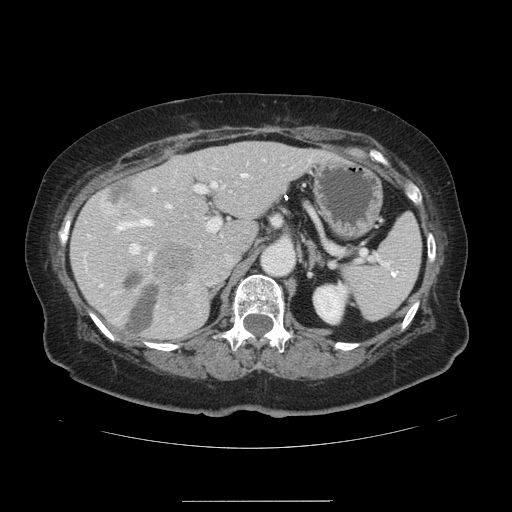
CT slice; Liver; Image size 512x512
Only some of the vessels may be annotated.
hepatic_vessel:
  - (left=193, top=184, right=206, bottom=191)
  - (left=147, top=253, right=151, bottom=259)
  - (left=152, top=187, right=155, bottom=190)
  - (left=116, top=218, right=151, bottom=229)
  - (left=206, top=217, right=220, bottom=231)
  - (left=241, top=173, right=245, bottom=176)
  - (left=210, top=181, right=215, bottom=186)
  - (left=129, top=243, right=138, bottom=253)
  - (left=166, top=204, right=169, bottom=207)
liver_tumor:
  - (left=129, top=286, right=160, bottom=334)
  - (left=156, top=243, right=193, bottom=293)
  - (left=103, top=176, right=140, bottom=213)
  - (left=124, top=273, right=141, bottom=287)